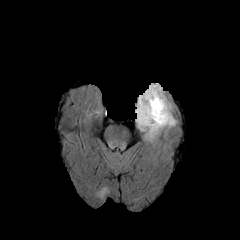
FLAIR MRI.
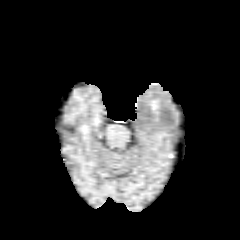
T1-weighted MRI.
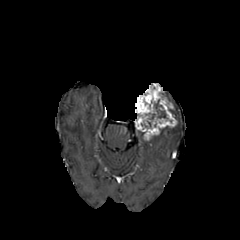
Post-contrast T1-weighted MR.
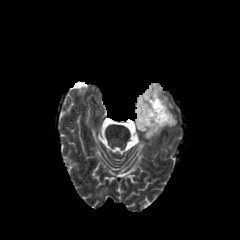
Same slice, T2-weighted MR image.
Image size 240x240 | Head
Segmented structures:
- edema: rect(139, 130, 158, 144)
- enhancing tumor: rect(135, 84, 176, 139)
- non-enhancing tumor core: rect(141, 99, 167, 127)